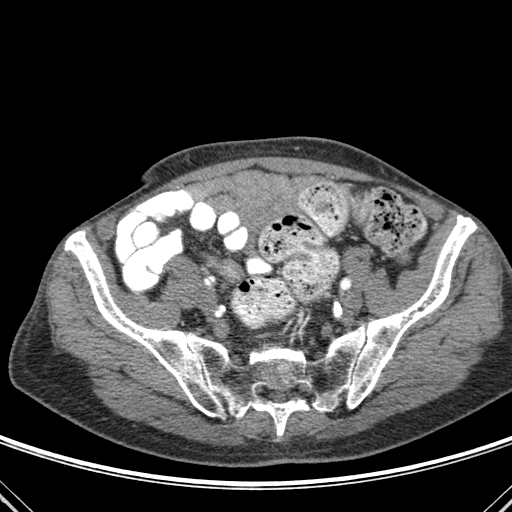

512x512. CT scan slice. Segmented structures:
• bone: [65, 215, 477, 435]